FLAIR magnetic resonance.
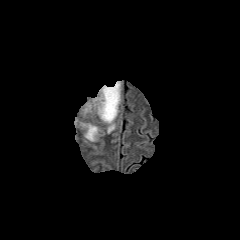
T1-weighted MR.
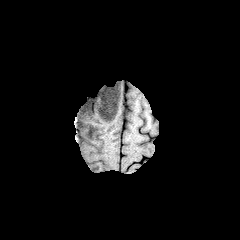
Post-contrast T1-weighted magnetic resonance.
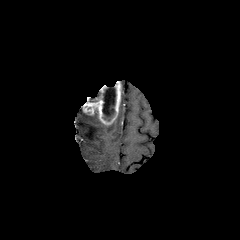
T2-weighted MR image.
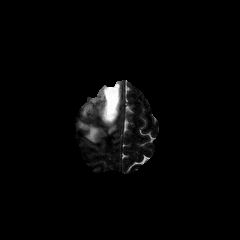
Brain
Enhancing tumor: 82,81,121,124.
Non-enhancing tumor core: 103,87,115,119.
Edema: 105,119,115,133; 78,121,104,142.